FLAIR MR image.
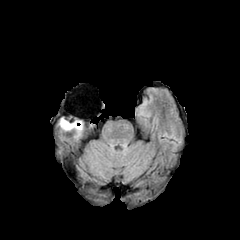
T1-weighted magnetic resonance.
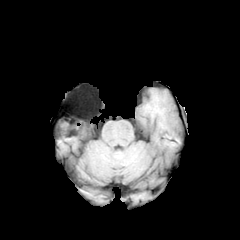
Post-contrast T1-weighted magnetic resonance.
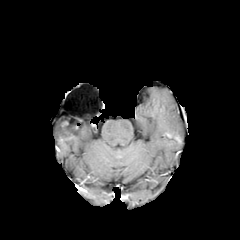
T2-weighted MR.
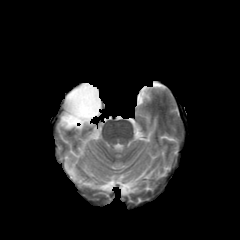
Edema: (left=59, top=118, right=83, bottom=135).
Non-enhancing tumor core: (left=66, top=118, right=78, bottom=123).